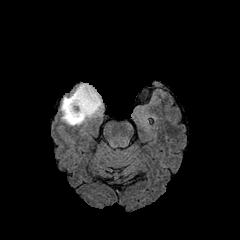
FLAIR magnetic resonance.
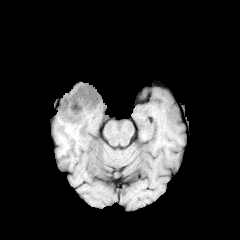
Same slice, T1-weighted magnetic resonance.
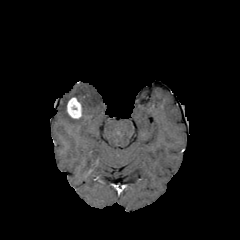
Same slice, post-contrast T1-weighted MRI.
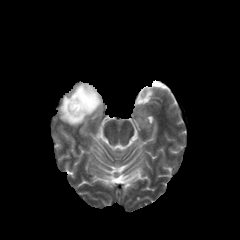
T2-weighted MR of the same slice.
Brain.
Edema: [x1=60, y1=83, x2=103, y2=126].
Enhancing tumor: [x1=67, y1=98, x2=84, y2=120].